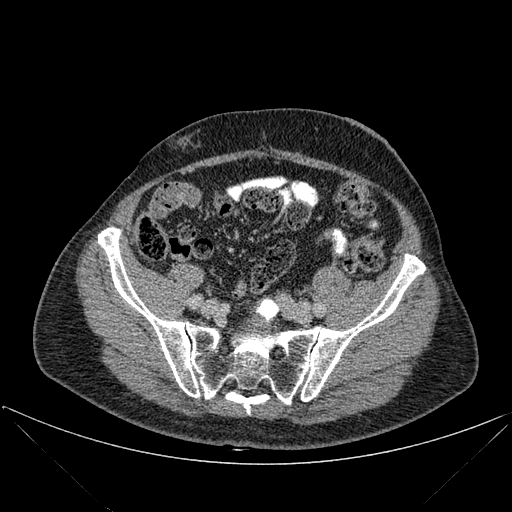 CT, 512x512 px

3 bone regions are located at rect(98, 227, 425, 404); rect(226, 392, 269, 413); rect(256, 299, 278, 321).